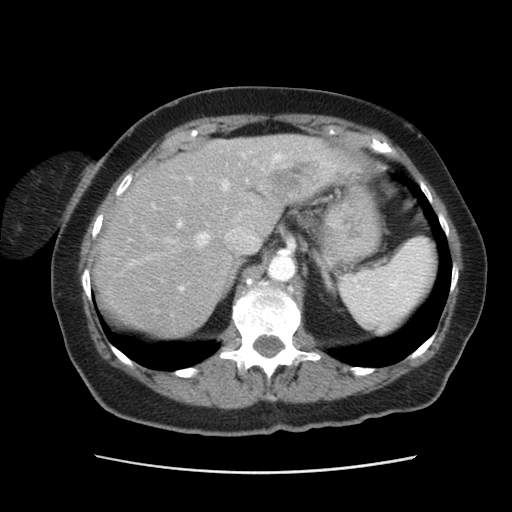 Abdomen. CT. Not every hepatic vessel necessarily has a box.
7 hepatic vessel regions are located at {"x1": 179, "y1": 287, "x2": 182, "y2": 290}, {"x1": 197, "y1": 233, "x2": 208, "y2": 246}, {"x1": 222, "y1": 181, "x2": 228, "y2": 189}, {"x1": 225, "y1": 219, "x2": 259, "y2": 251}, {"x1": 153, "y1": 206, "x2": 154, "y2": 208}, {"x1": 177, "y1": 222, "x2": 181, "y2": 226}, {"x1": 189, "y1": 177, "x2": 191, "y2": 179}. The liver tumor appears at {"x1": 258, "y1": 158, "x2": 326, "y2": 205}.